FLAIR MR.
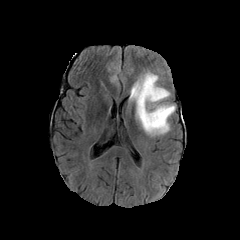
T1-weighted MR image.
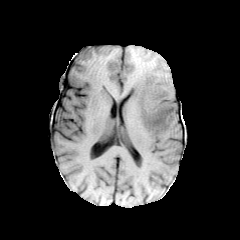
Post-contrast T1-weighted MR.
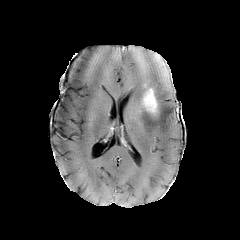
T2-weighted MR.
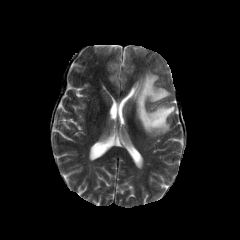
Brain.
* enhancing tumor: x1=144 y1=87 x2=158 y2=118
* edema: x1=129 y1=70 x2=175 y2=136